CT | 512x512
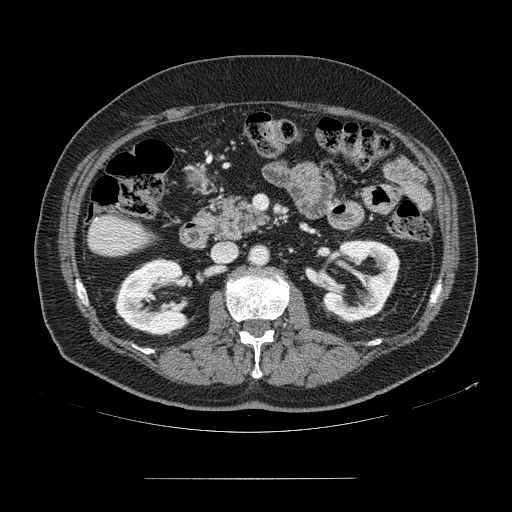

Pancreas at box(214, 196, 269, 241).